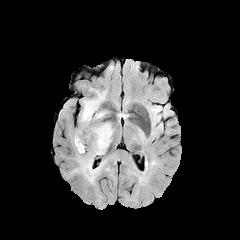
FLAIR MR.
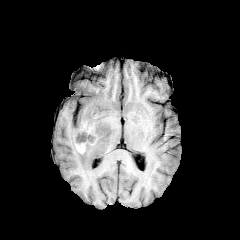
T1-weighted magnetic resonance.
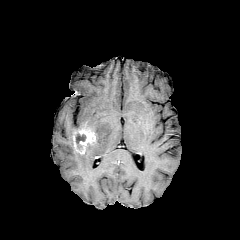
Post-contrast T1-weighted MRI.
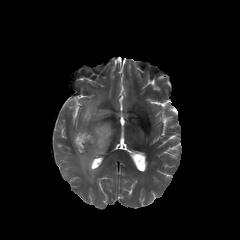
T2-weighted MR.
Head
enhancing tumor: {"x1": 73, "y1": 128, "x2": 95, "y2": 153} | edema: {"x1": 78, "y1": 122, "x2": 113, "y2": 183}, {"x1": 117, "y1": 111, "x2": 128, "y2": 119}, {"x1": 79, "y1": 89, "x2": 108, "y2": 123} | non-enhancing tumor core: {"x1": 76, "y1": 134, "x2": 85, "y2": 143}